Image size 240x240. Slice 56/155.
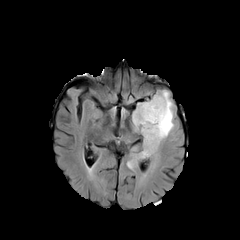
FLAIR MR image.
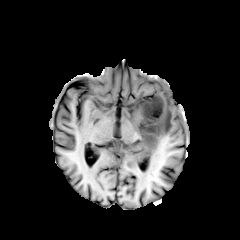
T1-weighted MR image.
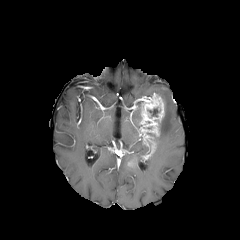
Same slice, post-contrast T1-weighted MRI.
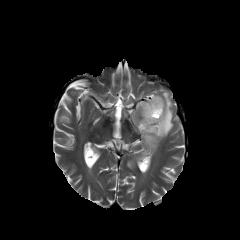
T2-weighted magnetic resonance.
{"non-enhancing_tumor_core": ["[x1=149, y1=109, x2=159, y2=116]"], "edema": ["[x1=148, y1=90, x2=175, y2=142]", "[x1=132, y1=109, x2=140, y2=129]"], "enhancing_tumor": ["[x1=139, y1=94, x2=164, y2=145]"]}